Head. 240x240 px. Slice index 73.
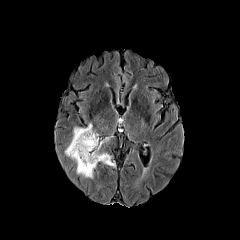
FLAIR MR.
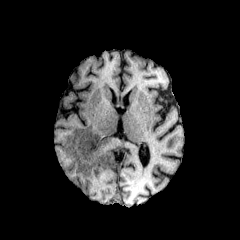
T1-weighted MR.
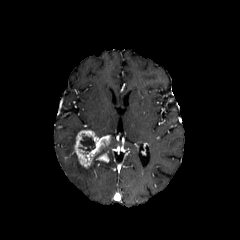
Post-contrast T1-weighted MRI of the same slice.
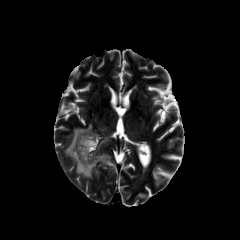
T2-weighted magnetic resonance.
<segmentation>
  <edema>x1=64 y1=124 x2=115 y2=178</edema>
  <non-enhancing_tumor_core>x1=78 y1=136 x2=95 y2=152</non-enhancing_tumor_core>
  <enhancing_tumor>x1=96 y1=154 x2=109 y2=162, x1=73 y1=130 x2=111 y2=168</enhancing_tumor>
</segmentation>